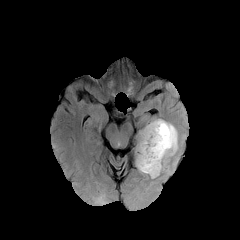
FLAIR magnetic resonance.
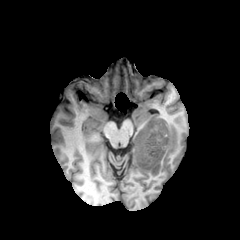
Same slice, T1-weighted MR image.
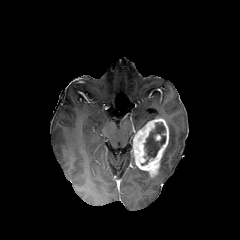
Post-contrast T1-weighted MR image.
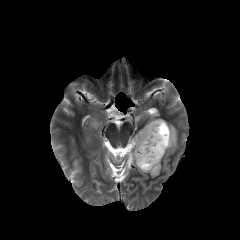
T2-weighted MRI.
Brain
The enhancing tumor appears at bbox(133, 118, 168, 178). The non-enhancing tumor core appears at bbox(144, 122, 166, 159). The edema appears at bbox(157, 121, 178, 176).